CT slice | Slice index 452

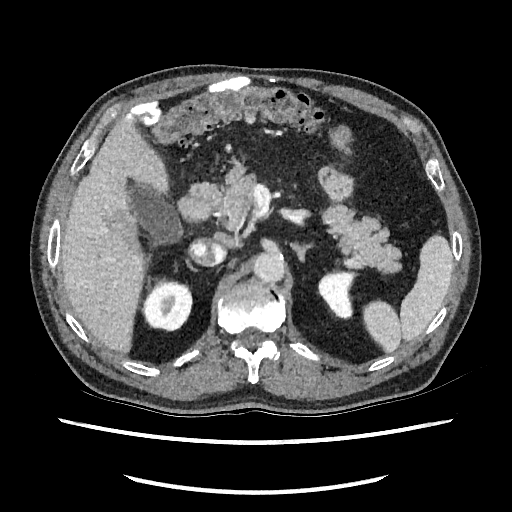
Liver = box(64, 118, 166, 351).
Kidney = box(320, 271, 356, 318); box(142, 279, 192, 330).
Hepatic lesion = box(109, 212, 123, 229); box(127, 231, 141, 253).